FLAIR MRI.
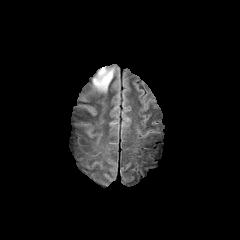
T1-weighted MRI.
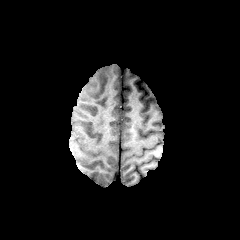
Post-contrast T1-weighted MRI.
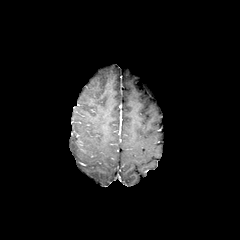
T2-weighted magnetic resonance.
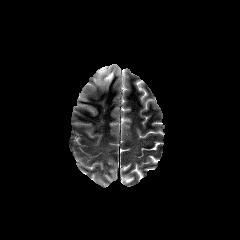
Annotated regions:
* edema: (x1=94, y1=67, x2=112, y2=87)